Field of view 460 mm wide, 2.50 mm slice spacing; Abdomen; 512x512; CT image

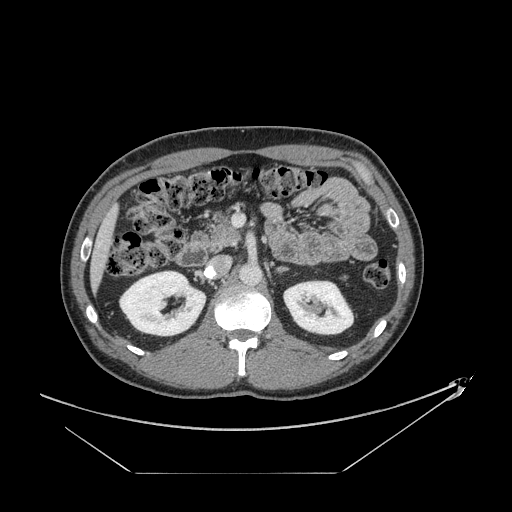 - pancreas: (190, 215, 239, 253)